CT slice, 512x512 px
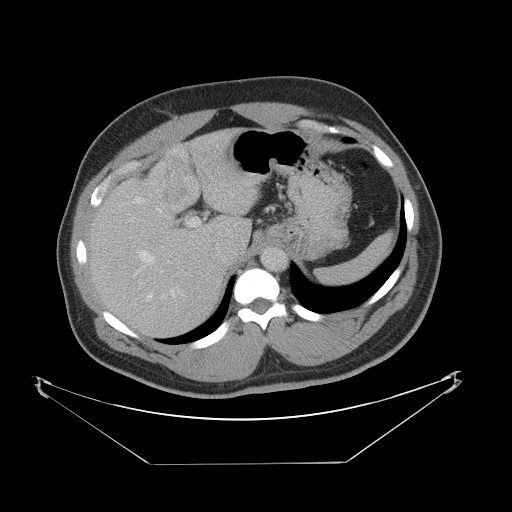
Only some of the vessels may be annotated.
Hepatic vessel = (184, 248, 188, 252), (170, 288, 182, 296), (191, 227, 213, 252), (139, 251, 153, 263), (212, 240, 235, 261), (190, 220, 198, 224).
Liver tumor = (157, 147, 194, 202).